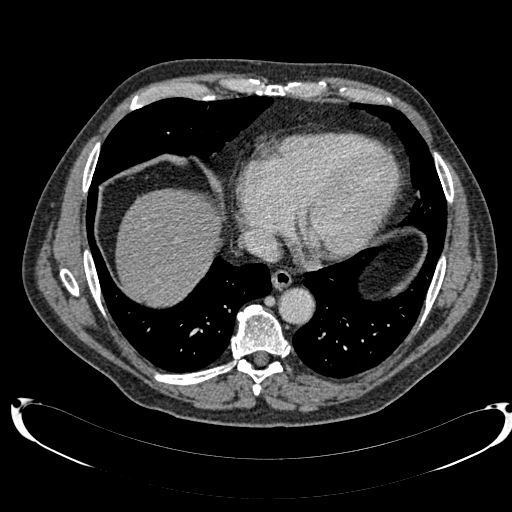 Computed tomography

Liver = bbox(116, 189, 222, 307).